512x512 px, Computed tomography, Image width 498 mm 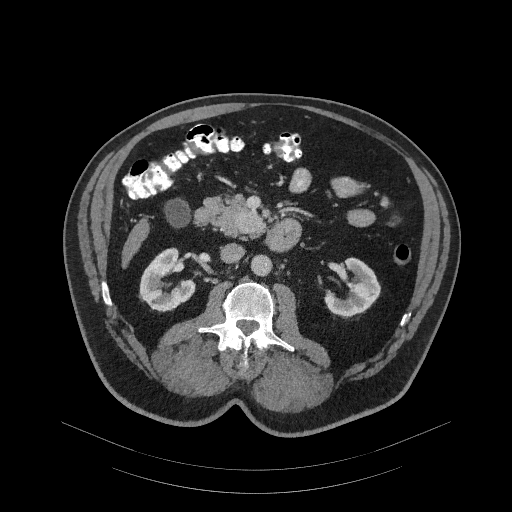 Pancreas: bounding box box=[205, 197, 258, 237].
Pancreatic tumor: bounding box box=[235, 211, 265, 233].